Field of view 240x240 mm | Slice 100/155
FLAIR MR.
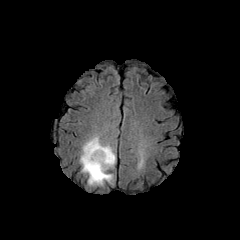
T1-weighted MR.
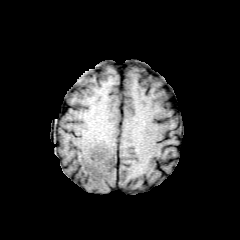
Post-contrast T1-weighted MR.
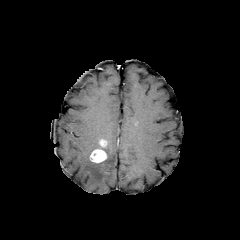
T2-weighted magnetic resonance.
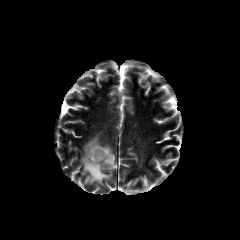
<segmentation>
  <enhancing_tumor>bbox=[89, 140, 107, 162]</enhancing_tumor>
  <edema>bbox=[133, 150, 143, 167]; bbox=[79, 132, 116, 186]</edema>
</segmentation>